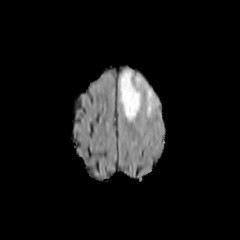
FLAIR MR.
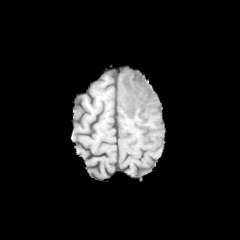
Same slice, T1-weighted magnetic resonance.
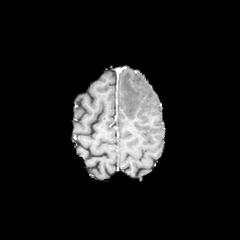
Same slice, post-contrast T1-weighted magnetic resonance.
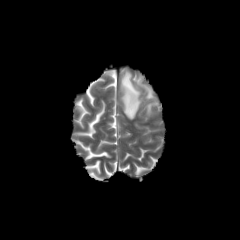
T2-weighted magnetic resonance.
Brain
Edema — bbox=[120, 71, 143, 120]; bbox=[146, 89, 152, 99].